Slice index 96
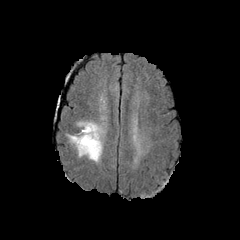
FLAIR MR.
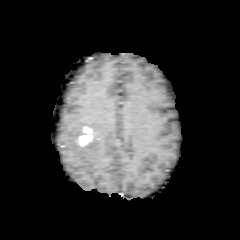
T1-weighted magnetic resonance.
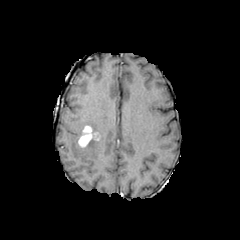
Post-contrast T1-weighted MRI.
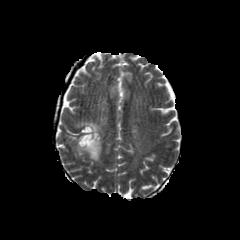
T2-weighted MR of the same slice.
edema: <box>68,130,102,161</box>, <box>78,122,100,133</box> | enhancing tumor: <box>78,125,99,148</box>